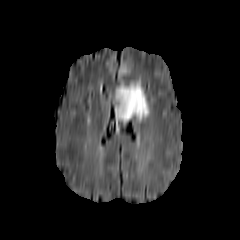
FLAIR magnetic resonance.
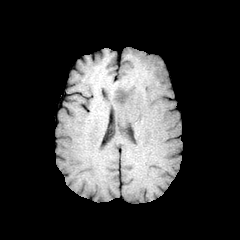
T1-weighted magnetic resonance.
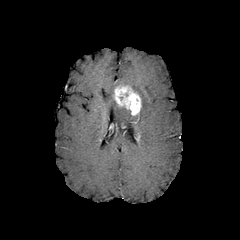
Same slice, post-contrast T1-weighted MR image.
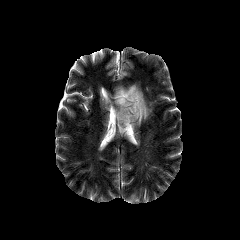
T2-weighted MRI.
240x240 px
Enhancing tumor = [114,85,141,115].
Edema = [115,83,150,126].